Slice 35/99 | CT scan slice 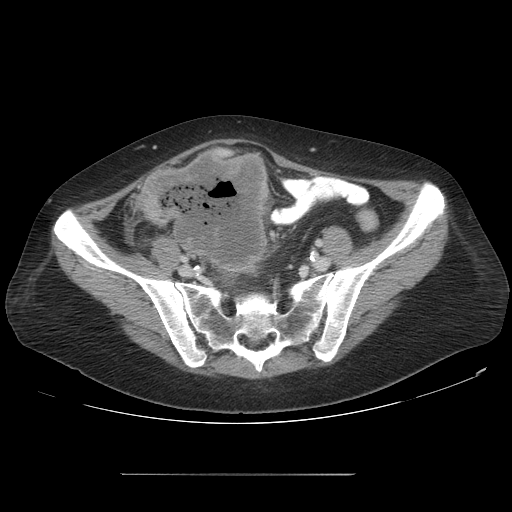 {
  "colon_tumor": [
    "rect(139, 147, 268, 271)"
  ]
}